Abdomen, CT image, Image size 512x512
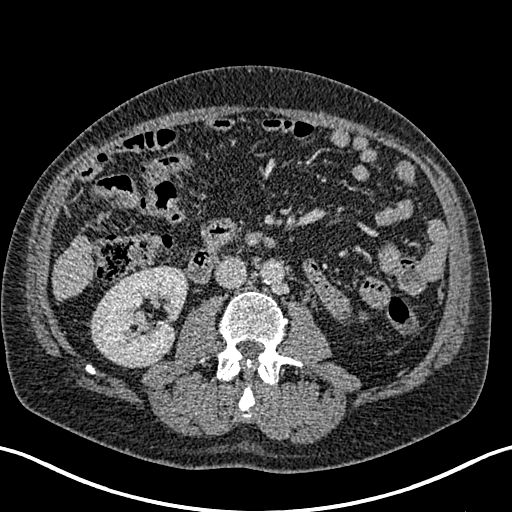

kidney:
  - (x1=92, y1=267, x2=186, y2=366)
liver:
  - (x1=52, y1=235, x2=93, y2=300)
  - (x1=95, y1=213, x2=107, y2=225)